FLAIR MR.
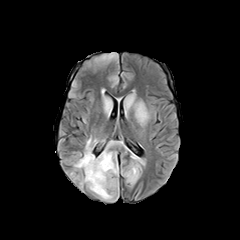
T1-weighted MR image.
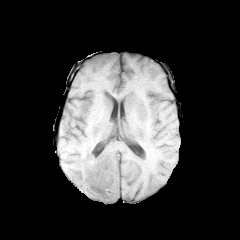
Post-contrast T1-weighted MR image.
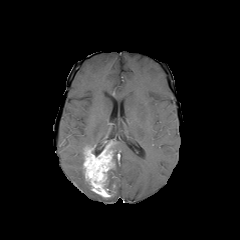
T2-weighted magnetic resonance.
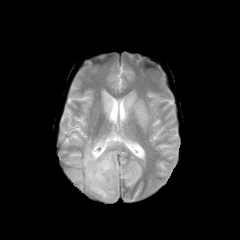
240x240 px.
Edema — left=136, top=102, right=147, bottom=123; left=69, top=151, right=91, bottom=192; left=84, top=137, right=103, bottom=149; left=108, top=145, right=119, bottom=190; left=124, top=94, right=134, bottom=112; left=94, top=191, right=117, bottom=201; left=104, top=99, right=111, bottom=111.
Non-enhancing tumor core — left=108, top=183, right=115, bottom=197; left=86, top=144, right=105, bottom=156; left=106, top=150, right=115, bottom=184.
Enhancing tumor — left=83, top=140, right=113, bottom=198.